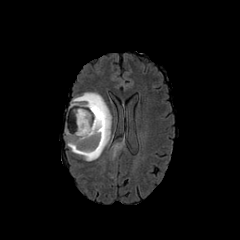
FLAIR magnetic resonance.
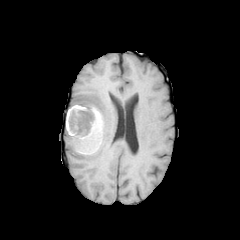
T1-weighted MR image.
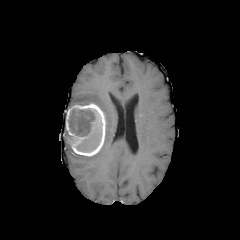
Same slice, post-contrast T1-weighted MR image.
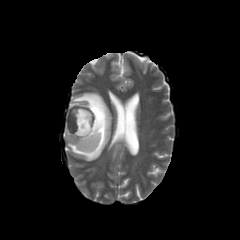
Same slice, T2-weighted MR image.
Head
The edema appears at 67,92,112,161. 2 non-enhancing tumor core regions are bounded by 69,108,98,136; 78,126,101,149. The enhancing tumor is located at 66,103,106,156.